FLAIR MRI.
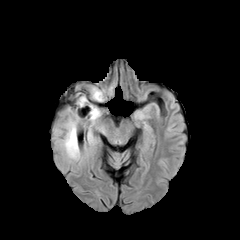
T1-weighted magnetic resonance.
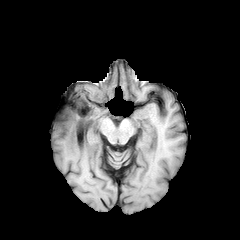
Post-contrast T1-weighted MRI.
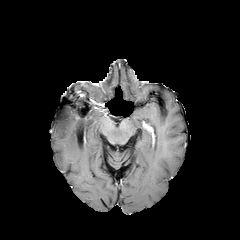
T2-weighted MR.
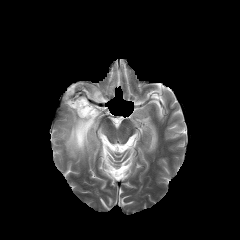
Brain.
{
  "edema": [
    "box=[53, 86, 112, 164]"
  ]
}